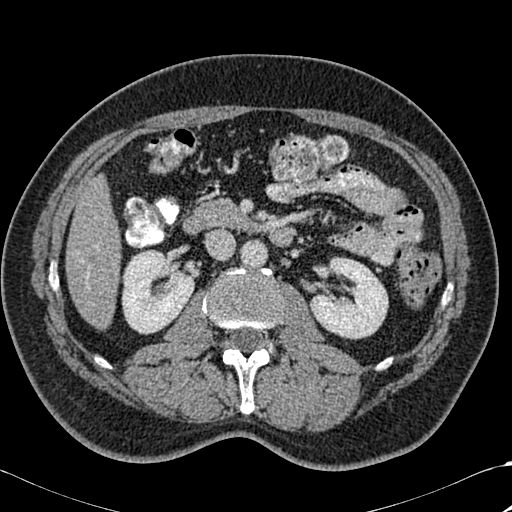
Computed tomography.
Segmented structures:
• bone: (x1=50, y1=279, x2=57, y2=289), (x1=223, y1=338, x2=271, y2=413), (x1=202, y1=269, x2=281, y2=332)
• hepatic lesion: (x1=84, y1=255, x2=98, y2=260)
• liver: (x1=67, y1=176, x2=119, y2=328)
• kidney: (x1=311, y1=258, x2=387, y2=337), (x1=122, y1=251, x2=193, y2=333)